CT scan slice | Image size 512x512 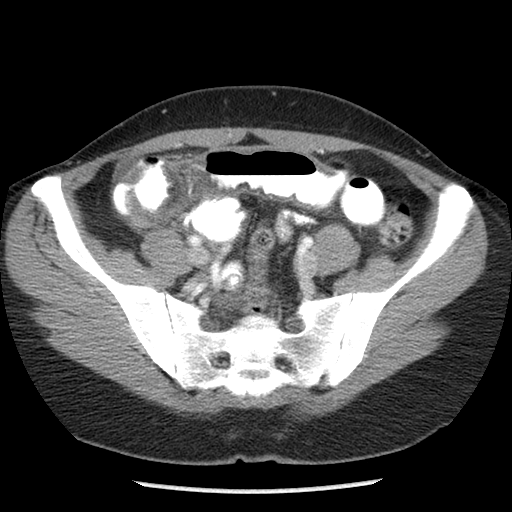 The colon tumor is located at left=127, top=216, right=158, bottom=227.